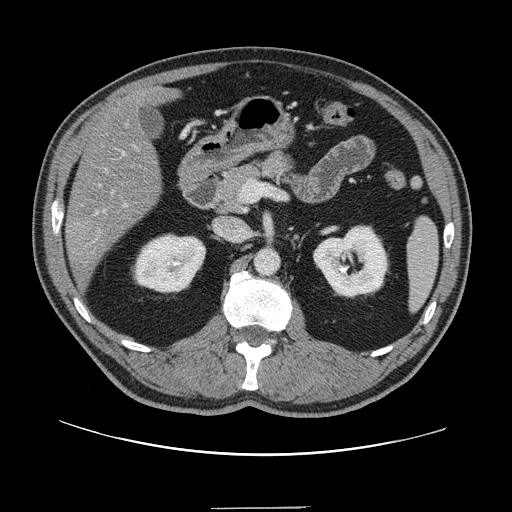 Liver, Image size 512x512, CT scan slice
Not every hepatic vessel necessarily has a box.
8 hepatic vessel regions are bounded by bbox=[102, 210, 106, 212]; bbox=[95, 211, 99, 214]; bbox=[111, 192, 113, 194]; bbox=[122, 152, 125, 155]; bbox=[105, 169, 107, 172]; bbox=[124, 203, 127, 207]; bbox=[135, 146, 137, 149]; bbox=[99, 185, 101, 186]. The liver tumor is located at bbox=[79, 219, 108, 244].